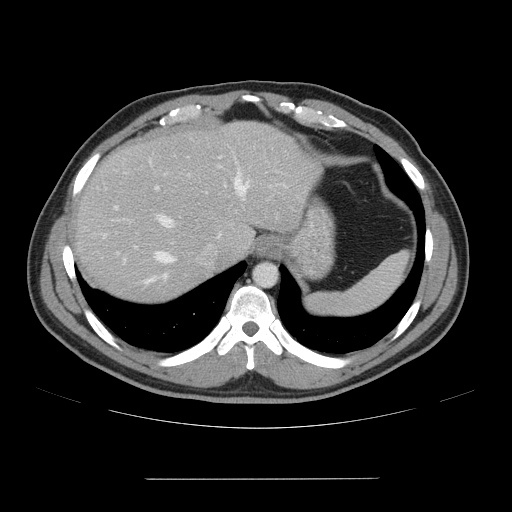

Liver | CT scan slice

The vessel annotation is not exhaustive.
• hepatic vessel: {"x1": 235, "y1": 170, "x2": 249, "y2": 199}, {"x1": 218, "y1": 166, "x2": 220, "y2": 167}, {"x1": 155, "y1": 186, "x2": 158, "y2": 189}, {"x1": 162, "y1": 274, "x2": 166, "y2": 279}, {"x1": 123, "y1": 258, "x2": 125, "y2": 261}, {"x1": 158, "y1": 215, "x2": 172, "y2": 226}, {"x1": 144, "y1": 278, "x2": 154, "y2": 282}, {"x1": 115, "y1": 205, "x2": 117, "y2": 209}, {"x1": 117, "y1": 252, "x2": 118, "y2": 253}, {"x1": 155, "y1": 251, "x2": 173, "y2": 262}, {"x1": 102, "y1": 234, "x2": 106, "y2": 238}